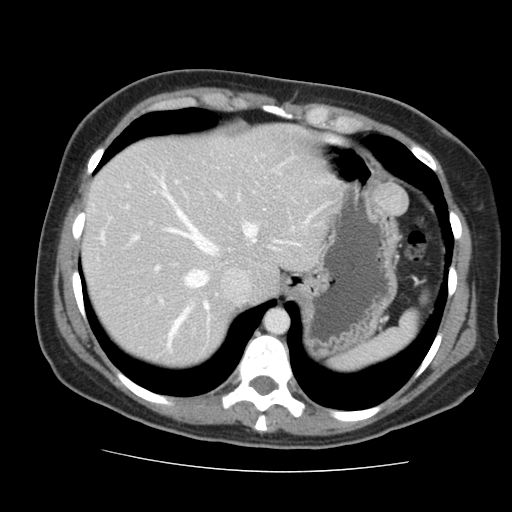 CT

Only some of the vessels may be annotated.
Hepatic vessel = region(217, 194, 219, 196); region(101, 234, 102, 239); region(156, 267, 157, 269); region(168, 308, 188, 345); region(185, 271, 206, 286); region(132, 236, 138, 240); region(243, 223, 255, 241); region(204, 302, 207, 309).